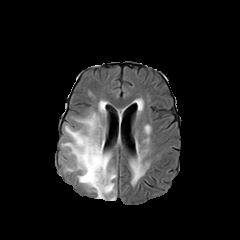
FLAIR MRI.
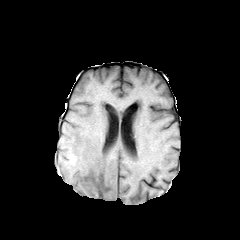
Same slice, T1-weighted MRI.
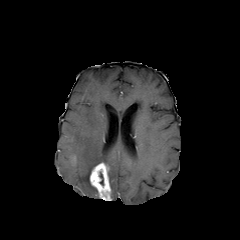
Post-contrast T1-weighted MR of the same slice.
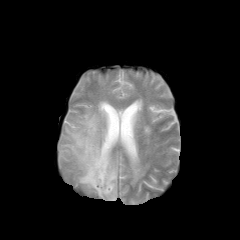
T2-weighted magnetic resonance.
Brain
Enhancing tumor: bounding box x1=90, y1=162, x2=111, y2=199.
Edema: bounding box x1=61, y1=100, x2=116, y2=199; x1=132, y1=160, x2=143, y2=181.